Computed tomography, Abdomen
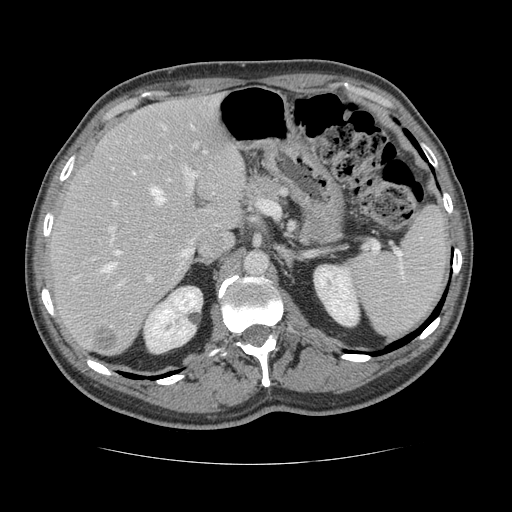

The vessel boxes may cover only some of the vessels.
<segmentation partial="true">
  <hepatic_vessel shown="15" total="19">box=[147, 276, 151, 280]; box=[161, 124, 164, 127]; box=[151, 186, 164, 204]; box=[113, 201, 116, 205]; box=[194, 143, 196, 147]; box=[190, 125, 193, 127]; box=[180, 247, 192, 258]; box=[149, 235, 152, 237]; box=[102, 262, 116, 273]; box=[204, 151, 206, 152]; box=[109, 226, 114, 242]; box=[115, 250, 120, 253]; box=[184, 168, 197, 186]; box=[189, 239, 192, 242]; box=[115, 280, 123, 287]</hepatic_vessel>
  <liver_tumor>box=[95, 328, 117, 351]</liver_tumor>
</segmentation>